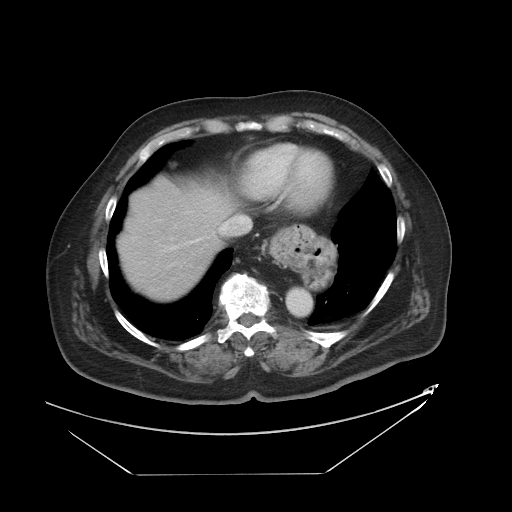 512x512 px | CT image | Abdomen

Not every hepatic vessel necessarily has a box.
Findings:
* hepatic vessel: box=[219, 225, 224, 231]; box=[235, 216, 245, 219]; box=[196, 238, 200, 240]